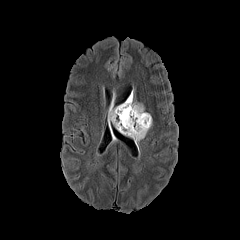
FLAIR magnetic resonance.
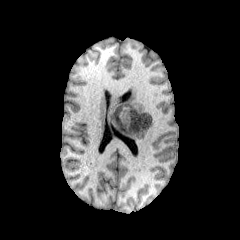
T1-weighted MRI.
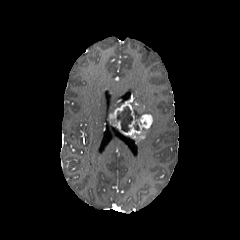
Post-contrast T1-weighted MR image.
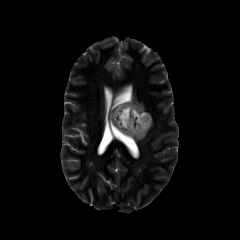
T2-weighted MRI of the same slice.
Head.
{"enhancing_tumor": ["bbox=[110, 95, 152, 140]"], "non-enhancing_tumor_core": ["bbox=[133, 104, 144, 118]", "bbox=[116, 106, 133, 131]"]}